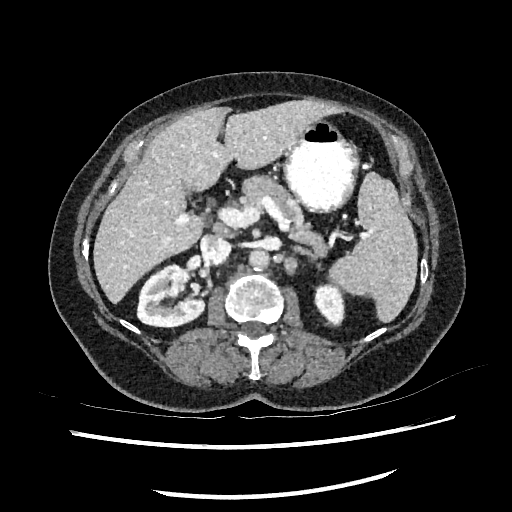

CT slice
Findings:
• focal liver lesion: x1=102 y1=244 x2=108 y2=252
• liver: x1=93 y1=100 x2=336 y2=303
• kidney: x1=316 y1=286 x2=342 y2=323, x1=138 y1=265 x2=203 y2=326